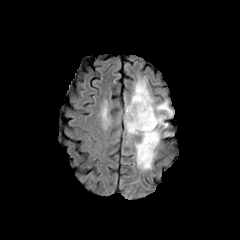
FLAIR MRI.
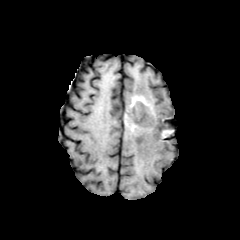
T1-weighted MR image of the same slice.
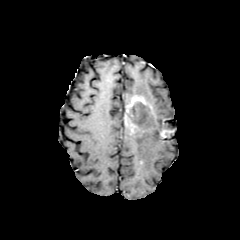
Post-contrast T1-weighted MRI.
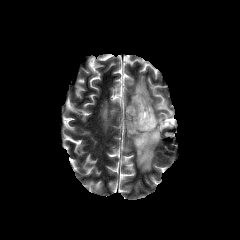
Same slice, T2-weighted MRI.
Head, 240x240
The edema is at 124:77:172:170. The enhancing tumor lies within 125:96:145:126. 2 non-enhancing tumor core regions are located at 158:118:167:127, 127:99:155:133.